Slice 48/155; Brain
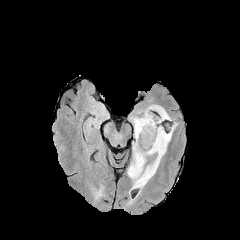
FLAIR magnetic resonance.
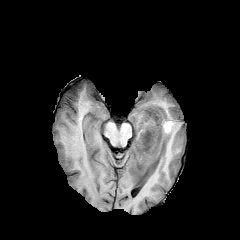
T1-weighted MRI.
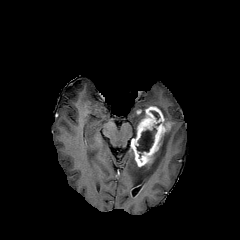
Post-contrast T1-weighted MRI of the same slice.
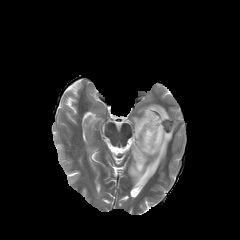
T2-weighted magnetic resonance.
Findings:
• non-enhancing tumor core: <box>135,121,168,158</box>, <box>149,110,160,121</box>, <box>138,109,145,121</box>
• enhancing tumor: <box>131,106,167,166</box>
• edema: <box>145,104,171,120</box>, <box>129,116,139,137</box>, <box>127,122,177,189</box>